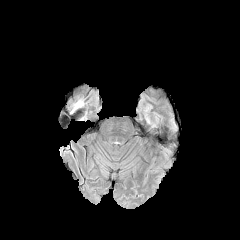
FLAIR MR image.
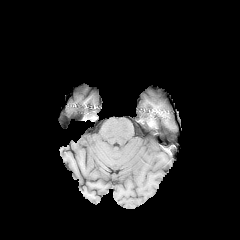
T1-weighted magnetic resonance.
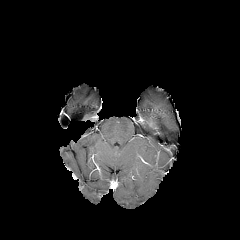
Post-contrast T1-weighted MR image of the same slice.
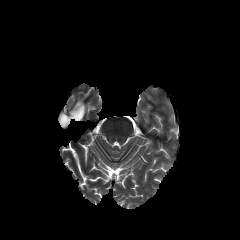
Same slice, T2-weighted MRI.
Brain
Edema: box=[70, 99, 85, 113].